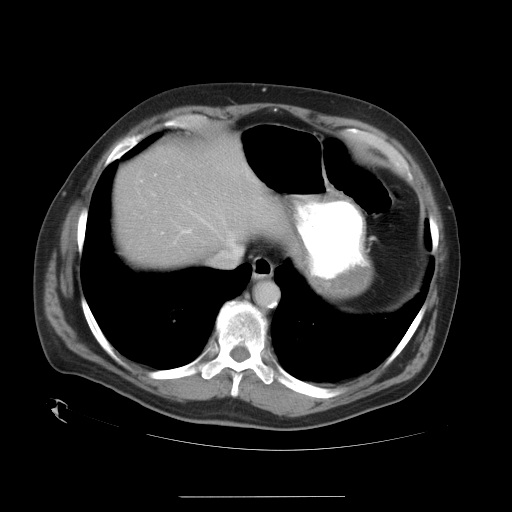
CT. Image size 512x512. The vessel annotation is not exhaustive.
4 hepatic vessel regions are located at <box>188,200,190,203</box>, <box>183,229,186,229</box>, <box>141,179,142,181</box>, <box>174,235,179,242</box>.